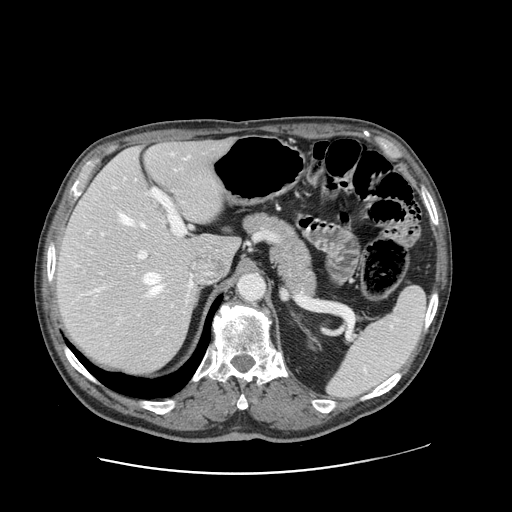

Computed tomography. Image size 512x512. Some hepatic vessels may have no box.
6 hepatic vessel regions appear at 144,273,160,294; 184,156,189,159; 120,214,132,224; 152,193,156,197; 140,223,144,226; 139,251,145,258.